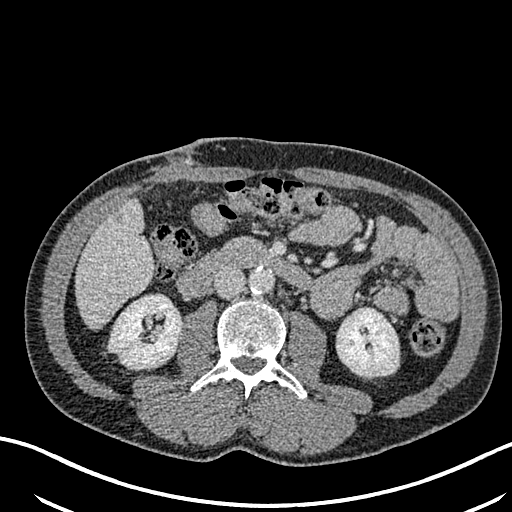

CT slice, Abdomen
hepatic lesion: (left=114, top=212, right=123, bottom=219) | kidney: (left=337, top=308, right=398, bottom=375), (left=110, top=295, right=181, bottom=368) | liver: (left=75, top=199, right=151, bottom=327)